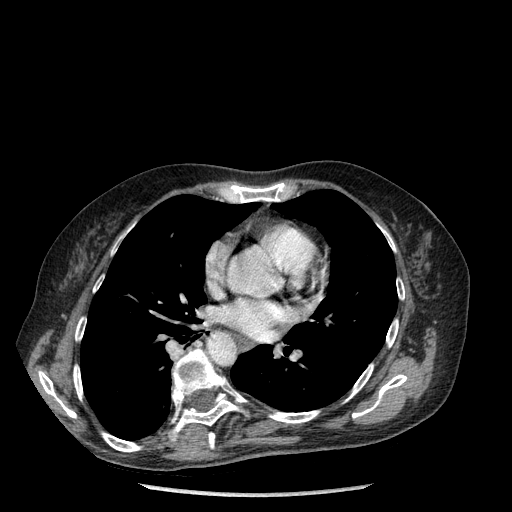
Chest | CT slice
Lung — left=231, top=190, right=397, bottom=411; left=80, top=195, right=257, bottom=440.
Bone — left=38, top=371, right=76, bottom=418; left=224, top=183, right=288, bottom=202; left=345, top=364, right=373, bottom=401; left=75, top=317, right=86, bottom=340; left=101, top=432, right=141, bottom=452; left=269, top=410, right=319, bottom=423; left=111, top=227, right=131, bottom=254; left=378, top=225, right=395, bottom=251; left=396, top=278, right=404, bottom=299; left=386, top=319, right=398, bottom=347; left=73, top=365, right=82, bottom=400; left=207, top=432, right=214, bottom=448; left=352, top=374, right=407, bottom=418; left=169, top=348, right=247, bottom=440.